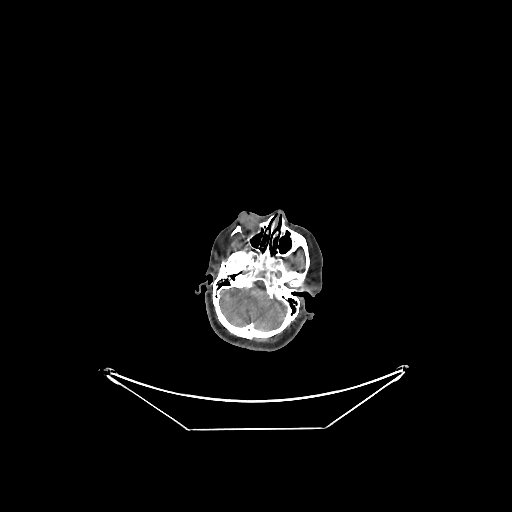 CT scan slice | Brain

Brain = region(219, 280, 287, 331).